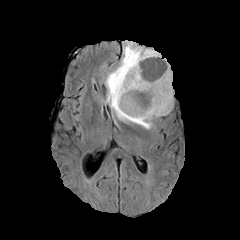
FLAIR magnetic resonance.
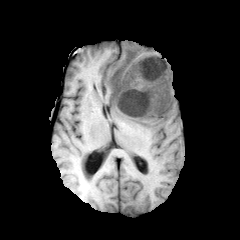
T1-weighted magnetic resonance of the same slice.
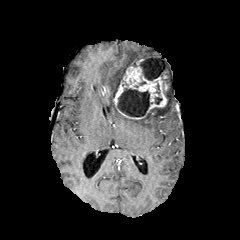
Post-contrast T1-weighted MRI of the same slice.
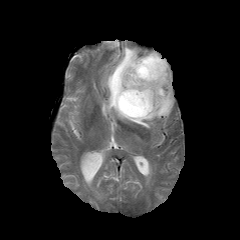
T2-weighted MR image.
<segmentation>
  <enhancing_tumor>112,55,168,120</enhancing_tumor>
  <edema>104,41,173,129</edema>
  <non-enhancing_tumor_core>140,57,166,80; 118,88,152,116</non-enhancing_tumor_core>
</segmentation>